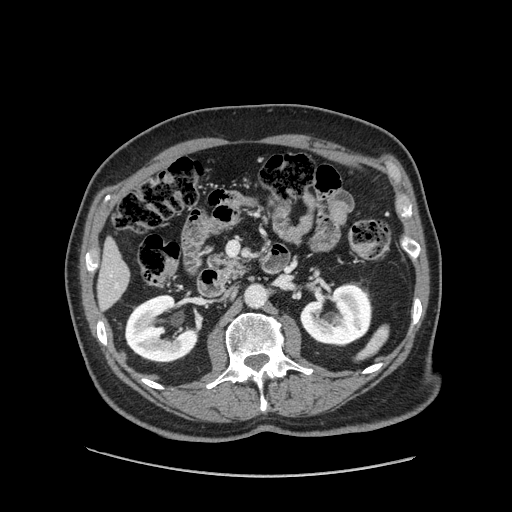

CT scan slice | Abdomen

Pancreas: bounding box <box>210,255,245,277</box>.